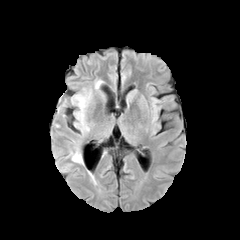
FLAIR MRI.
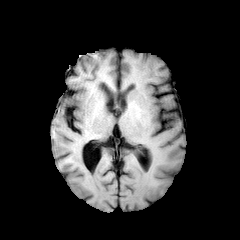
T1-weighted magnetic resonance of the same slice.
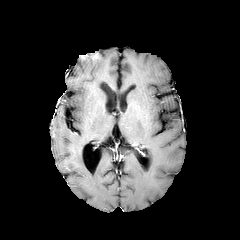
Post-contrast T1-weighted MR image.
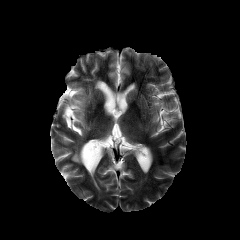
T2-weighted magnetic resonance.
3 edema regions appear at <bbox>68, 148, 83, 164</bbox>, <bbox>67, 88, 92, 135</bbox>, <bbox>94, 80, 102, 90</bbox>.